240x240; Slice index 102
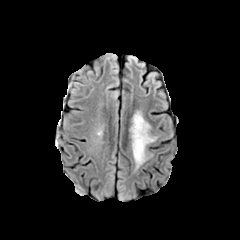
FLAIR MR.
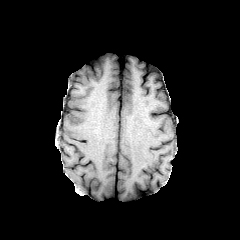
T1-weighted magnetic resonance.
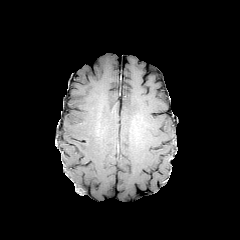
Post-contrast T1-weighted MRI of the same slice.
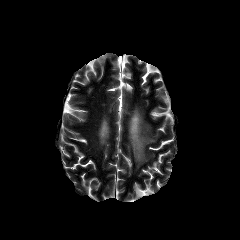
T2-weighted magnetic resonance.
The edema is at 131:112:155:167.